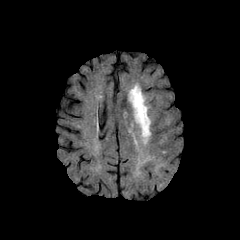
FLAIR MRI.
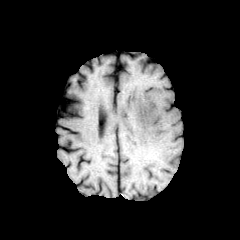
T1-weighted MR.
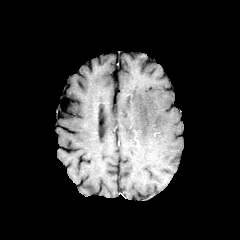
Post-contrast T1-weighted MRI.
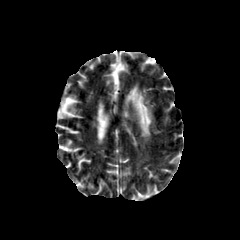
T2-weighted MRI.
edema: 127:84:152:143